CT slice, Slice 335/574
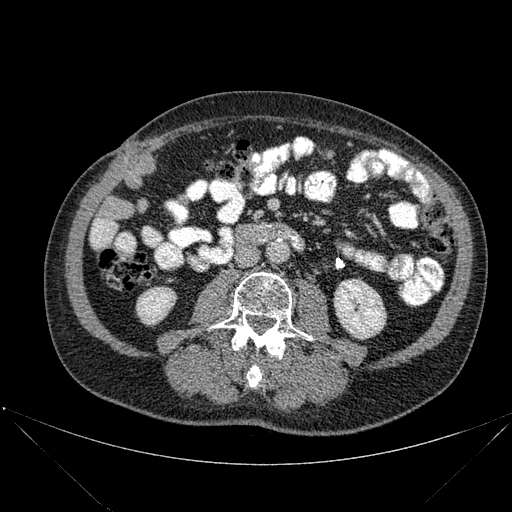

kidney: {"x1": 334, "y1": 279, "x2": 385, "y2": 338}, {"x1": 136, "y1": 287, "x2": 175, "y2": 324} | bone: {"x1": 247, "y1": 365, "x2": 261, "y2": 386}, {"x1": 210, "y1": 272, "x2": 313, "y2": 358}